Slice index 29. Image size 512x512. CT slice.

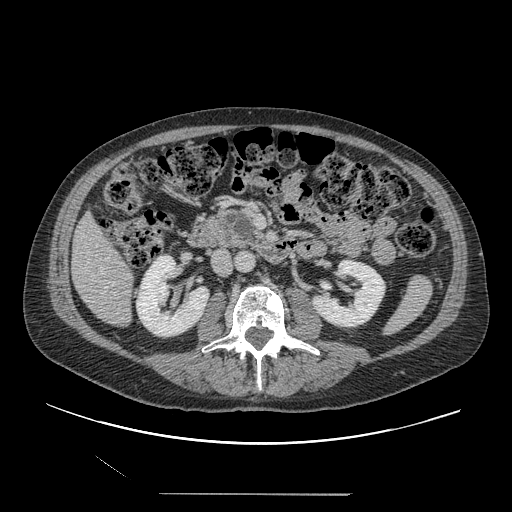

Annotated regions:
* pancreas: bbox(209, 207, 265, 251)
* pancreatic tumor: bbox(232, 215, 253, 238)